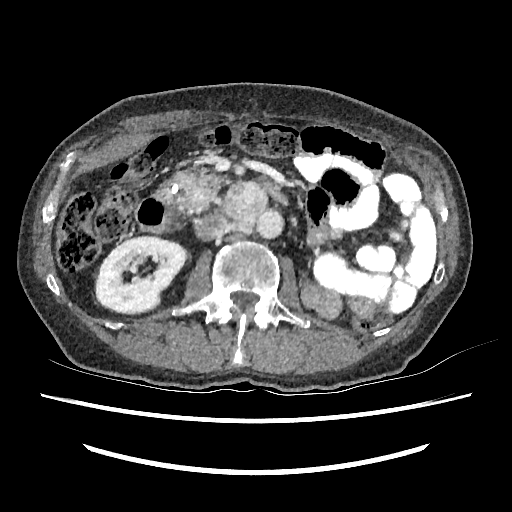
CT image; 512x512 px
- kidney: box(96, 237, 185, 312)